Field of view 240x240 mm
FLAIR MR image.
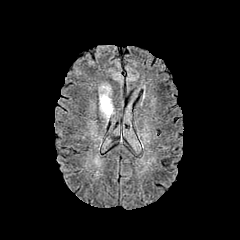
T1-weighted MR.
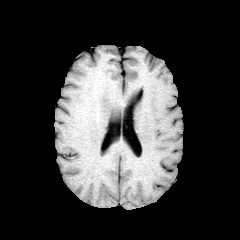
Post-contrast T1-weighted magnetic resonance.
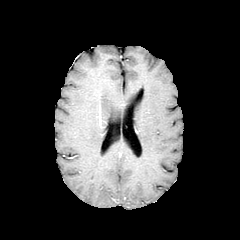
T2-weighted magnetic resonance.
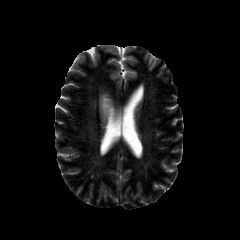
The edema is bounded by [99,93,114,120].